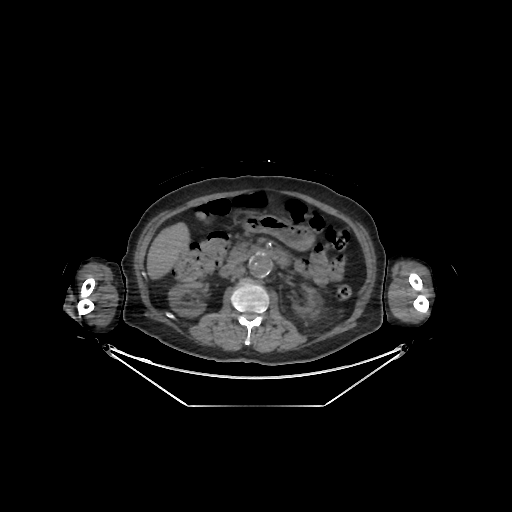 Liver. Image size 512x512. CT image.

liver: <bbox>148, 223, 188, 277</bbox> | bone: <bbox>78, 278, 94, 314</bbox>, <bbox>409, 273, 428, 312</bbox>, <bbox>232, 283, 268, 344</bbox> | kidney: <bbox>169, 281, 210, 317</bbox>, <bbox>291, 285, 320, 318</bbox>